FLAIR MRI.
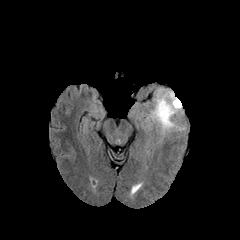
T1-weighted MRI.
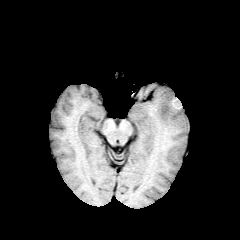
Post-contrast T1-weighted MRI.
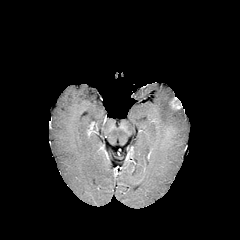
T2-weighted magnetic resonance.
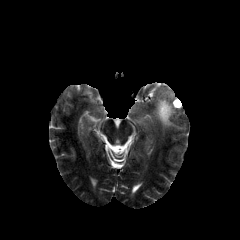
Head. Image size 240x240.
Edema — (left=131, top=103, right=140, bottom=113), (left=135, top=87, right=186, bottom=139).
Enhancing tumor — (left=169, top=96, right=182, bottom=111).